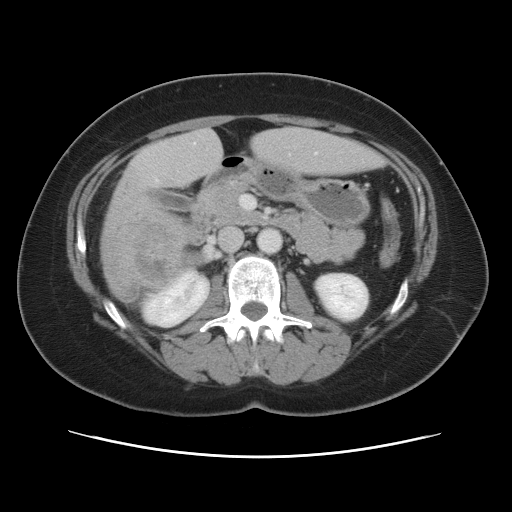 Abdomen; Computed tomography
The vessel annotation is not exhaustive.
The liver tumor lies within <box>130,218,177,285</box>.